CT scan slice | 512x512

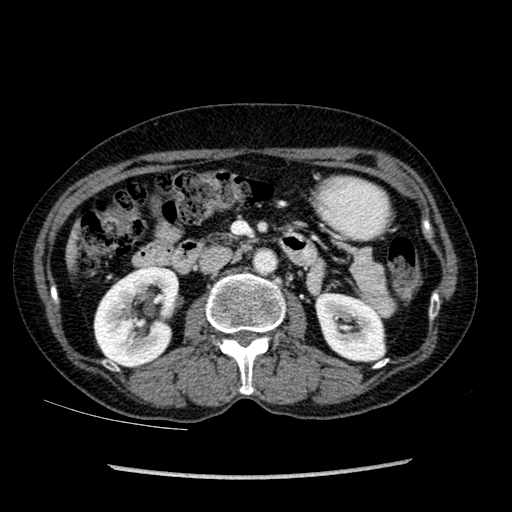

2 kidney regions appear at bbox(317, 294, 383, 360); bbox(95, 267, 177, 366).